Field of view 378x378 mm | CT scan slice | Slice 362 of 841
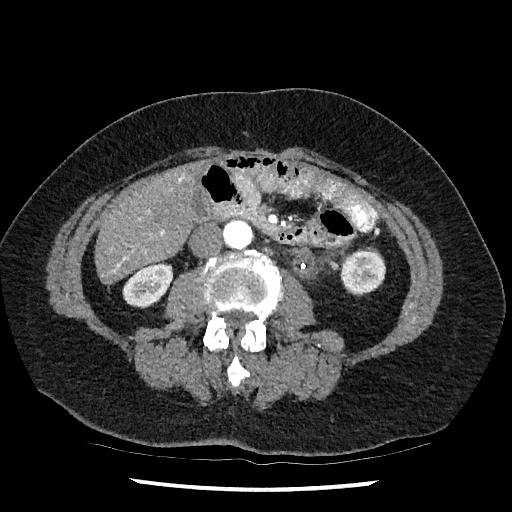
2 kidney regions appear at 341,251,384,293; 123,264,172,306. The liver appears at 96,161,205,283.